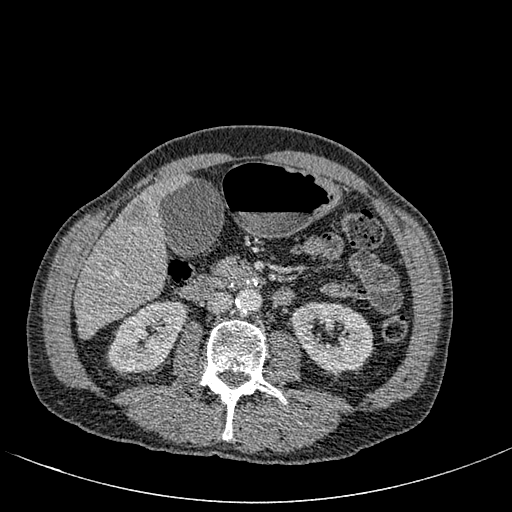 Image size 512x512; CT scan slice

Focal liver lesion at (x1=124, y1=200, x2=150, y2=225).
Liver at (x1=75, y1=175, x2=188, y2=337).
Kidney at (x1=108, y1=301, x2=186, y2=372), (x1=291, y1=299, x2=372, y2=373).